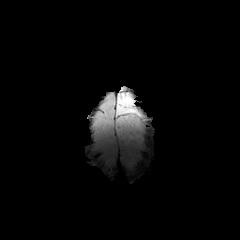
FLAIR MR image.
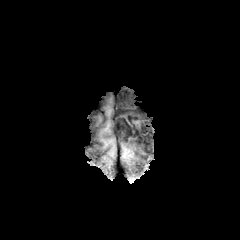
T1-weighted MR image.
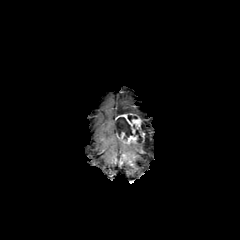
Post-contrast T1-weighted MR of the same slice.
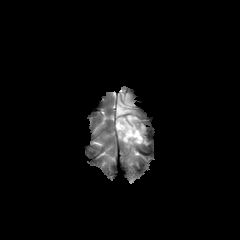
Same slice, T2-weighted MRI.
Head
Edema at (x1=117, y1=93, x2=136, y2=113).
Enhancing tumor at (x1=115, y1=113, x2=142, y2=134), (x1=116, y1=132, x2=137, y2=143).
Non-enhancing tumor core at (x1=115, y1=117, x2=133, y2=139), (x1=134, y1=123, x2=142, y2=143).